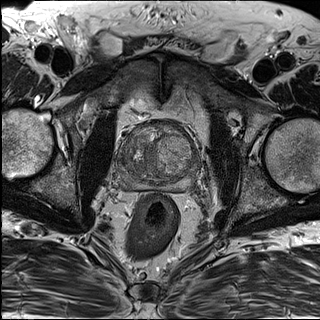
T2-weighted MR.
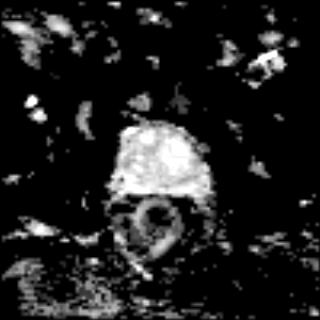
ADC MRI.
Prostate
Prostate transition zone at bbox(118, 126, 197, 184).
Prostate peripheral zone at bbox(118, 159, 197, 192).